Abdomen; Image size 512x512; Slice index 37; Computed tomography 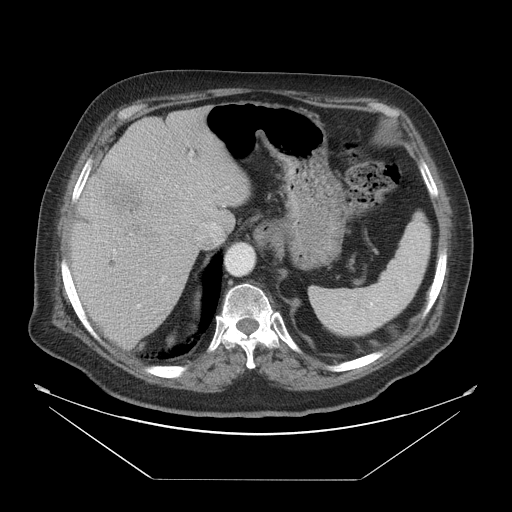 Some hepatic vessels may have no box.
hepatic vessel: left=190, top=152, right=192, bottom=155; left=198, top=222, right=228, bottom=248; left=196, top=235, right=205, bottom=239 | liver tumor: left=94, top=166, right=147, bottom=213; left=123, top=221, right=146, bottom=242